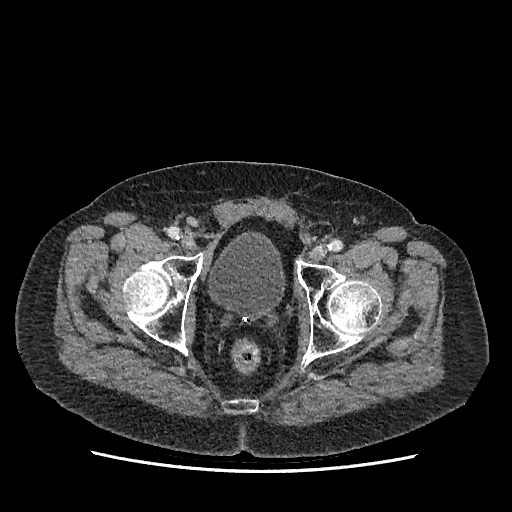

Computed tomography. Image size 512x512.

The urinary bladder is at [208, 234, 283, 316].